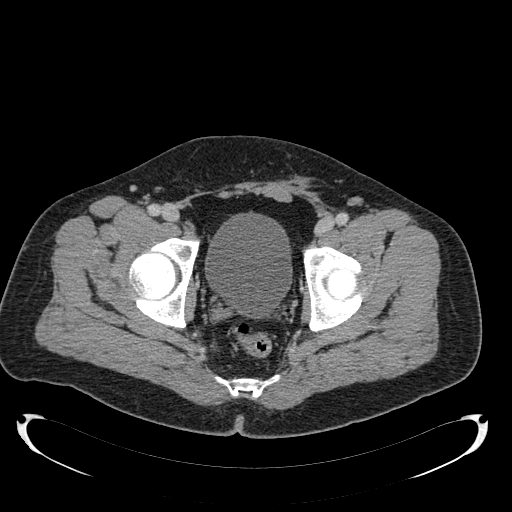

CT slice. Lower abdomen.
{"urinary_bladder": ["l=205, t=212, r=292, b=318"]}